Slice 74 of 455. Pelvis. CT scan slice. 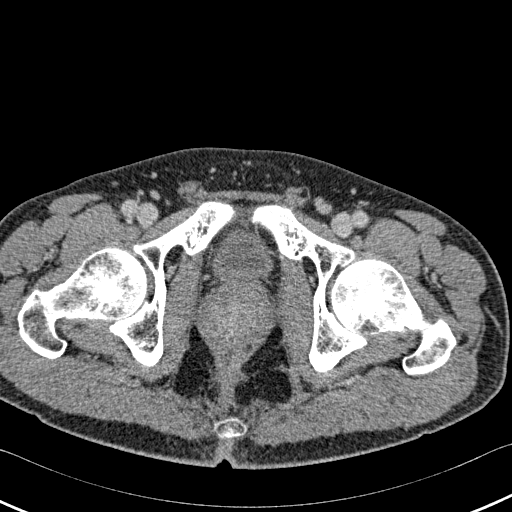

Urinary bladder — bbox=[211, 226, 273, 294].
Bone — bbox=[398, 341, 417, 353]; bbox=[18, 202, 233, 366]; bbox=[253, 206, 455, 374]; bbox=[215, 418, 246, 437].